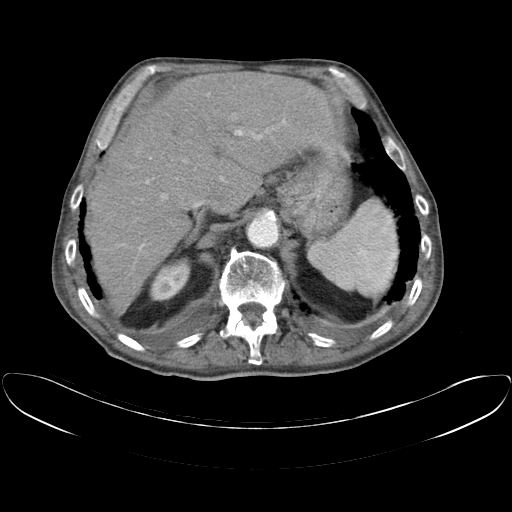 512x512 px, CT image
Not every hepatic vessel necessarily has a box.
10 hepatic vessel regions appear at <box>138,241,147,253</box>, <box>282,120,284,122</box>, <box>161,194,167,199</box>, <box>175,178,177,180</box>, <box>234,127,243,135</box>, <box>184,160,186,162</box>, <box>220,177,224,180</box>, <box>249,131,262,139</box>, <box>207,93,209,95</box>, <box>146,180,148,183</box>.